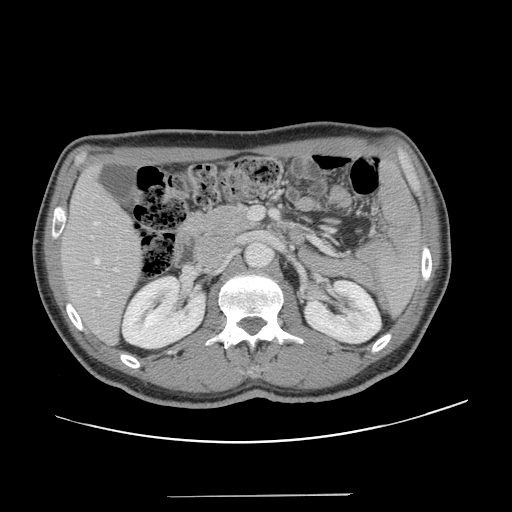
Abdomen, CT

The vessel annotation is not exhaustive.
<segmentation>
  <hepatic_vessel>[x1=90, y1=235, x2=93, y2=238], [x1=96, y1=290, x2=100, y2=295], [x1=114, y1=268, x2=117, y2=271], [x1=95, y1=259, x2=99, y2=263], [x1=94, y1=222, x2=98, y2=224]</hepatic_vessel>
</segmentation>